Slice 97 of 155. 240x240 px.
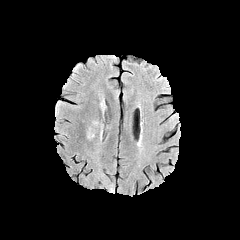
FLAIR MR.
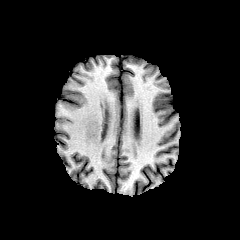
T1-weighted MR.
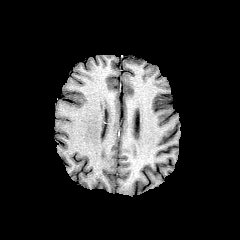
Same slice, post-contrast T1-weighted MR.
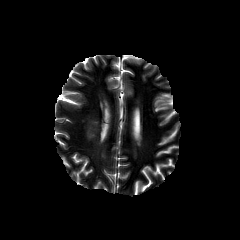
T2-weighted MRI of the same slice.
The edema appears at (left=86, top=124, right=97, bottom=139).